Slice 104 of 155 | Brain
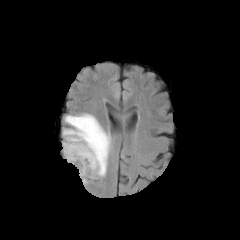
FLAIR magnetic resonance.
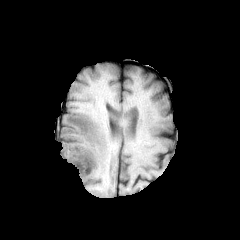
T1-weighted magnetic resonance of the same slice.
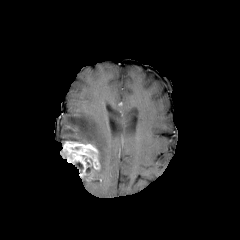
Same slice, post-contrast T1-weighted MR.
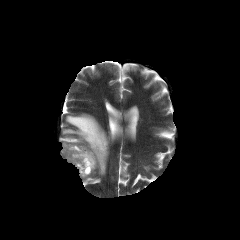
T2-weighted MR.
Edema — left=63, top=114, right=110, bottom=175.
Enhancing tumor — left=62, top=140, right=99, bottom=182.